FLAIR MR image.
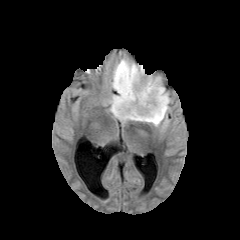
T1-weighted MR image.
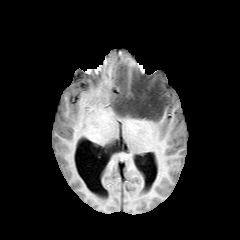
Post-contrast T1-weighted MR image.
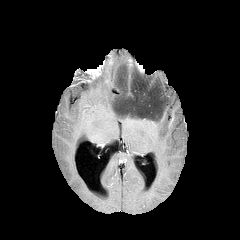
T2-weighted MR image.
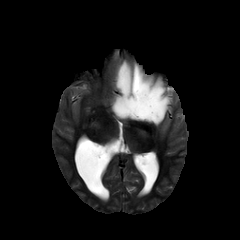
non-enhancing_tumor_core:
  - region(113, 64, 168, 121)
edema:
  - region(108, 57, 172, 128)
enhancing_tumor:
  - region(128, 72, 132, 97)